CT scan slice | Slice index 109 | Abdomen | 512x512 px
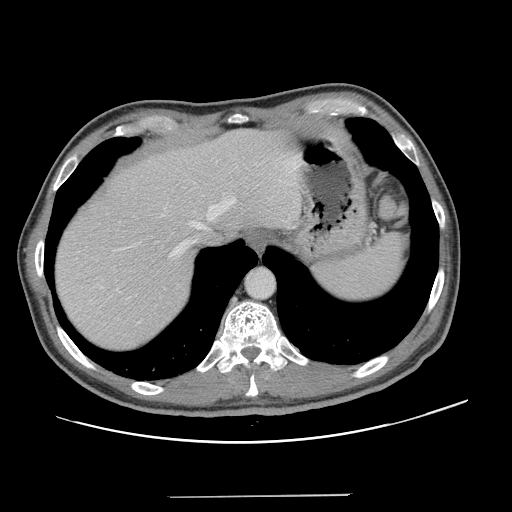

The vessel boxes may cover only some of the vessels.
Hepatic vessel: bbox(191, 222, 207, 229); bbox(169, 240, 194, 256); bbox(101, 286, 103, 288).